Image size 240x240 | Slice index 64
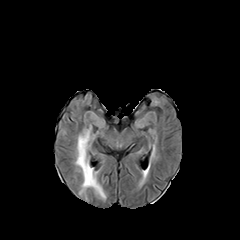
FLAIR MRI.
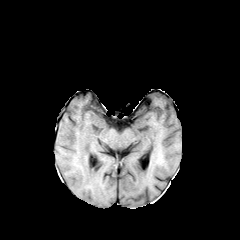
Same slice, T1-weighted MRI.
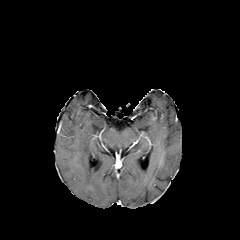
Post-contrast T1-weighted magnetic resonance of the same slice.
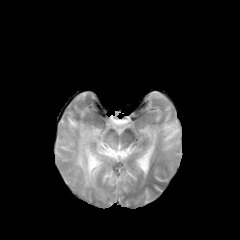
T2-weighted MR.
Edema — {"x1": 75, "y1": 129, "x2": 105, "y2": 199}.